CT slice, Liver, Image width 387 mm

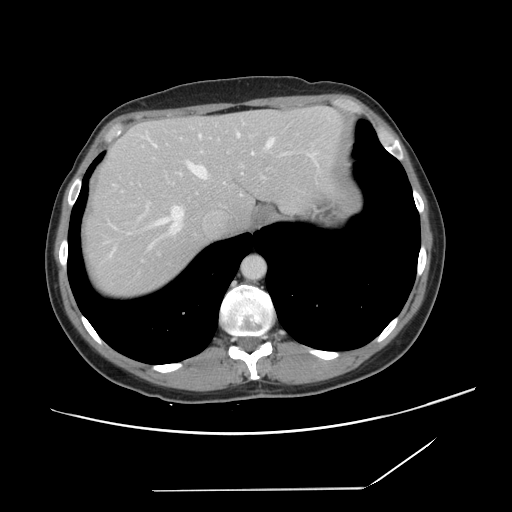
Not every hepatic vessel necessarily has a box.
<segmentation>
  <hepatic_vessel>(x1=139, y1=202, x2=150, y2=218), (x1=281, y1=153, x2=288, y2=154), (x1=309, y1=153, x2=317, y2=166), (x1=199, y1=134, x2=200, y2=137), (x1=109, y1=252, x2=112, y2=256), (x1=252, y1=152, x2=253, y2=154), (x1=177, y1=172, x2=180, y2=174), (x1=149, y1=242, x2=154, y2=248), (x1=151, y1=206, x2=183, y2=233), (x1=187, y1=162, x2=206, y2=178), (x1=266, y1=138, x2=273, y2=147), (x1=237, y1=133, x2=238, y2=136), (x1=109, y1=223, x2=115, y2=228), (x1=141, y1=132, x2=156, y2=147)</hepatic_vessel>
</segmentation>